FLAIR MRI.
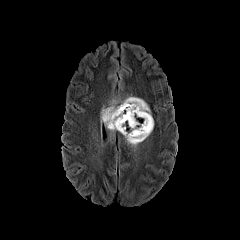
T1-weighted MR.
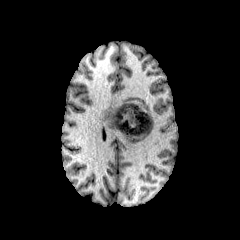
Post-contrast T1-weighted MRI.
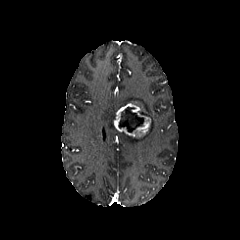
T2-weighted magnetic resonance.
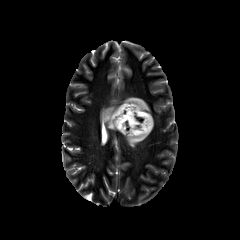
edema:
  - [99,99,117,132]
  - [117,96,154,145]
enhancing_tumor:
  - [114,102,151,138]
non-enhancing_tumor_core:
  - [118,106,143,133]